FLAIR magnetic resonance.
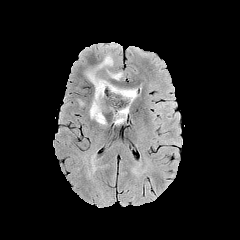
T1-weighted magnetic resonance.
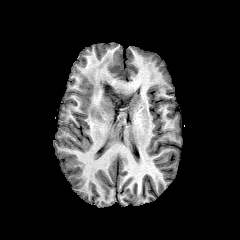
Post-contrast T1-weighted MRI.
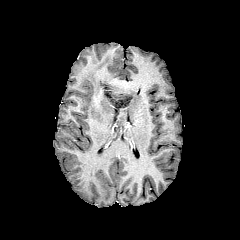
T2-weighted MR.
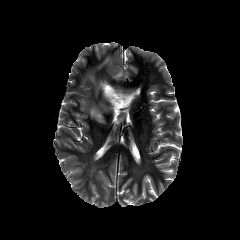
edema: left=87, top=55, right=137, bottom=125 | non-enhancing tumor core: left=110, top=94, right=130, bottom=107